MRI. Slice index 9. Field of view 35 mm wide, 1.00 mm slice spacing. Medial temporal lobe. 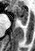 • anterior hippocampus: bbox(9, 6, 27, 22)
• posterior hippocampus: bbox(22, 23, 25, 24)